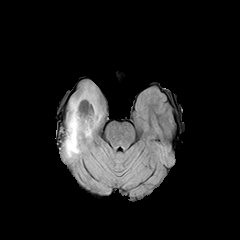
FLAIR magnetic resonance.
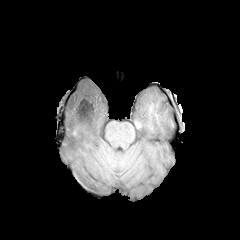
Same slice, T1-weighted MR image.
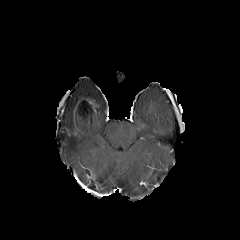
Post-contrast T1-weighted magnetic resonance.
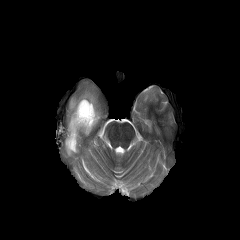
T2-weighted MR of the same slice.
Image size 240x240; Head
enhancing tumor: box=[85, 98, 95, 115] | non-enhancing tumor core: box=[73, 98, 96, 127] | edema: box=[63, 85, 101, 158]